Lower abdomen | CT slice

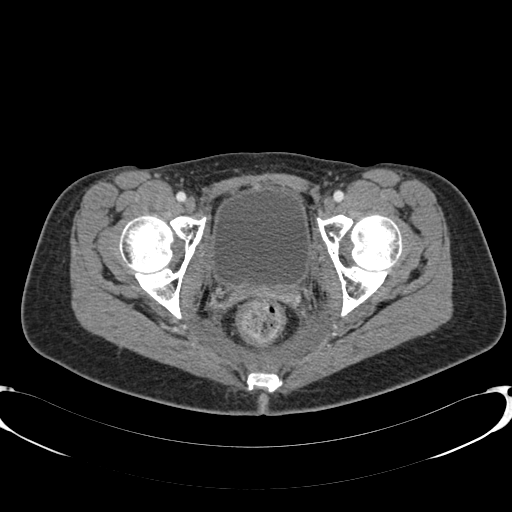
urinary_bladder:
  - <box>213,190,308,284</box>